Slice 54 of 155 | 240x240
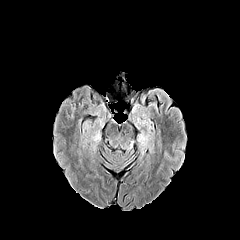
FLAIR MR image.
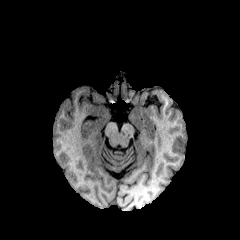
T1-weighted magnetic resonance.
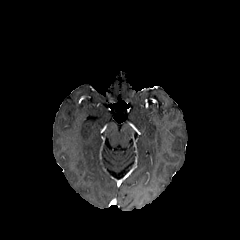
Post-contrast T1-weighted MR image.
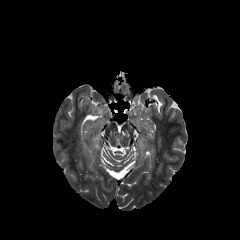
T2-weighted MR of the same slice.
{"edema": ["l=138, t=134, r=154, b=152"]}